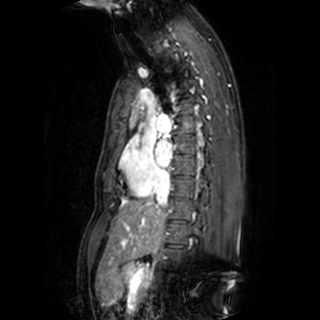
MR; Cardiac
• left atrium: 155, 140, 171, 167